Slice 525 of 671 | CT scan slice 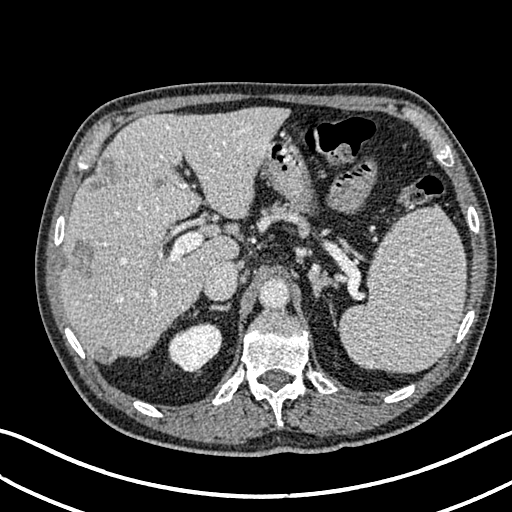 hepatic_lesion:
  - left=85, top=154, right=135, bottom=193
  - left=72, top=240, right=93, bottom=278
  - left=99, top=346, right=112, bottom=361
  - left=153, top=177, right=164, bottom=187
kidney:
  - left=169, top=325, right=221, bottom=371
liver:
  - left=227, top=224, right=237, bottom=235
  - left=62, top=106, right=288, bottom=363